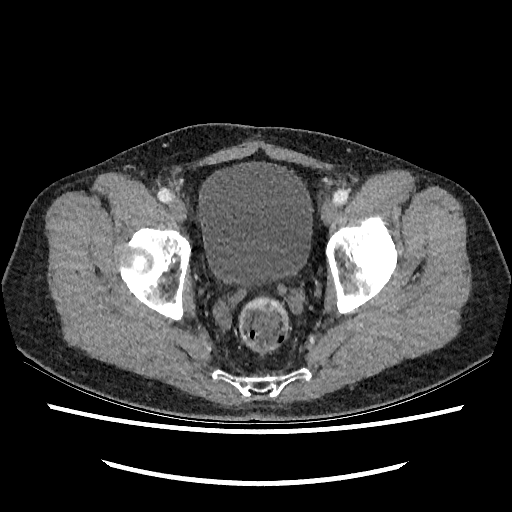

Pelvis; Computed tomography
- urinary bladder: bbox(197, 161, 313, 291)